Liver; CT slice; 512x512 px
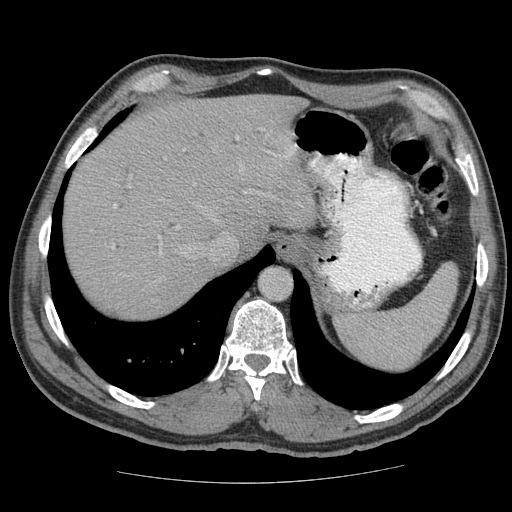 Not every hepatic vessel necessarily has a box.
Hepatic vessel: 111 245 113 247, 114 205 115 207, 179 233 235 260, 175 228 177 229, 262 194 271 197, 126 181 129 187, 194 204 217 221, 244 190 255 193, 235 137 238 139, 158 236 161 247.